FLAIR MR image.
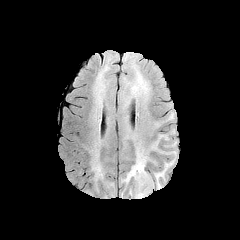
T1-weighted magnetic resonance.
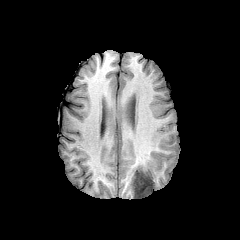
Post-contrast T1-weighted magnetic resonance.
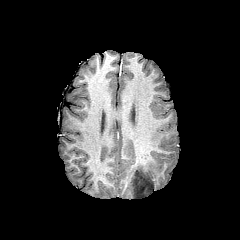
T2-weighted MR image.
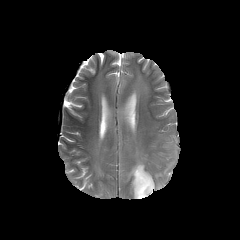
240x240 px | Brain
non-enhancing tumor core: (135, 170, 153, 193) | edema: (154, 159, 174, 188), (93, 154, 101, 175), (124, 152, 151, 196)